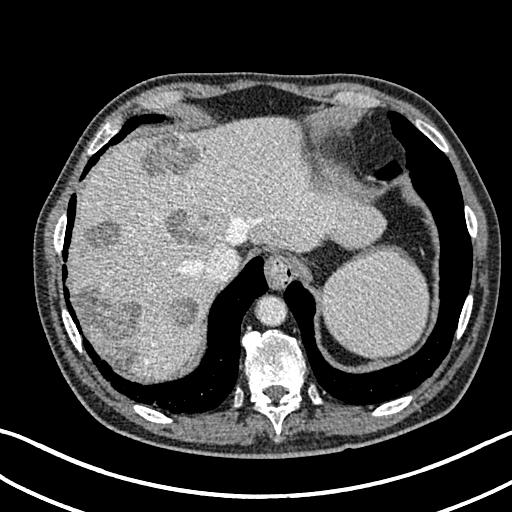
Abdomen | Computed tomography

{"hepatic_lesion": ["<bbox>85, 221, 119, 250</bbox>", "<bbox>76, 288, 142, 343</bbox>", "<bbox>141, 137, 197, 176</bbox>", "<bbox>166, 209, 206, 244</bbox>", "<bbox>114, 348, 134, 367</bbox>", "<bbox>169, 298, 196, 327</bbox>"], "liver": ["<bbox>69, 117, 384, 378</bbox>"]}